CT slice; 512x512 px 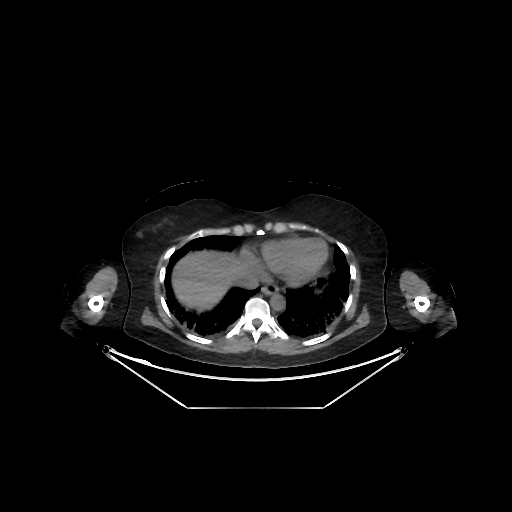
<segmentation>
  <liver>[x1=172, y1=251, x2=250, y2=310]</liver>
</segmentation>